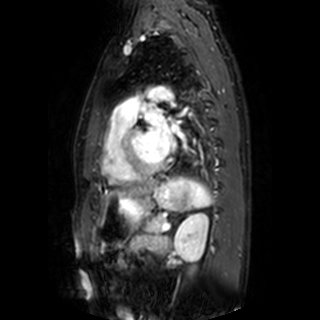

MR image
left atrium: <bbox>176, 107, 188, 117</bbox>, <bbox>172, 124, 180, 134</bbox>, <bbox>144, 108, 170, 159</bbox>